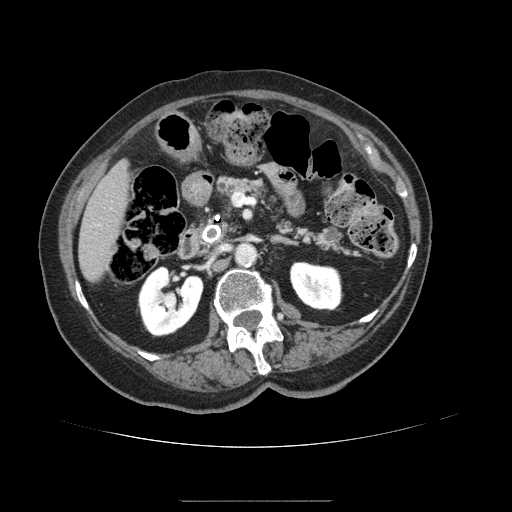
CT scan slice
2 pancreas regions appear at [278, 218, 346, 254], [216, 176, 280, 208].